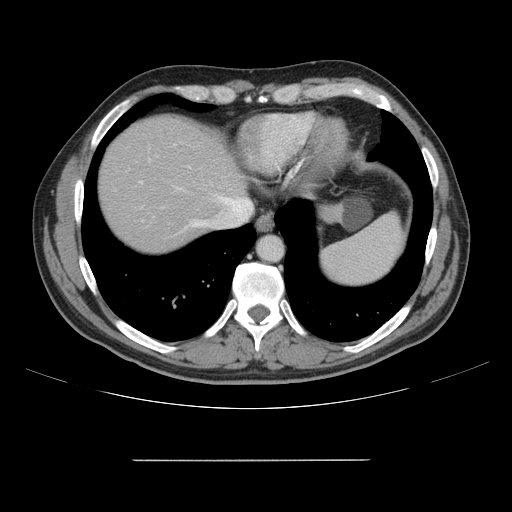 CT

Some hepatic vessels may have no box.
5 hepatic vessel regions are located at {"x1": 181, "y1": 224, "x2": 197, "y2": 231}, {"x1": 189, "y1": 220, "x2": 198, "y2": 222}, {"x1": 148, "y1": 159, "x2": 149, "y2": 160}, {"x1": 140, "y1": 181, "x2": 141, "y2": 182}, {"x1": 174, "y1": 144, "x2": 175, "y2": 145}.